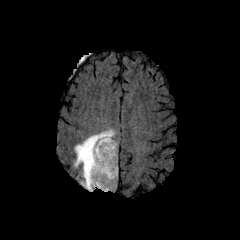
FLAIR MRI.
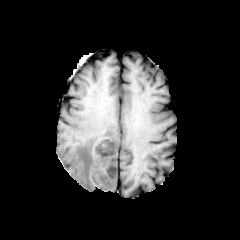
Same slice, T1-weighted magnetic resonance.
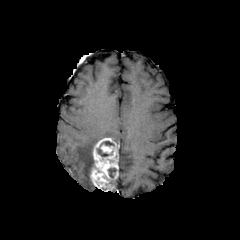
Same slice, post-contrast T1-weighted magnetic resonance.
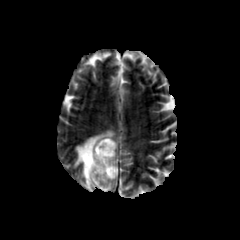
T2-weighted MR image of the same slice.
Head
Enhancing tumor = 89:137:118:191.
Edema = 73:129:115:191.